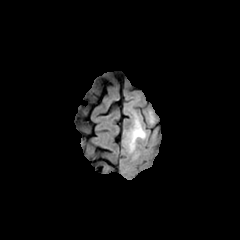
FLAIR MR.
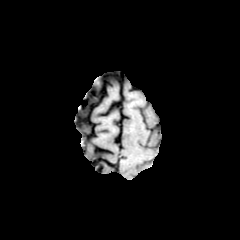
T1-weighted MR image.
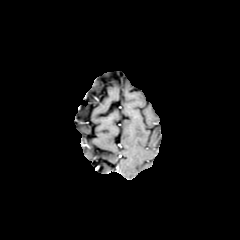
Same slice, post-contrast T1-weighted MRI.
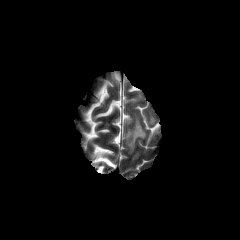
T2-weighted MR of the same slice.
Image size 240x240
edema: [x1=124, y1=114, x2=148, y2=152]